Slice 8 of 38; MR 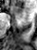

Annotated regions:
* anterior hippocampus: x1=11 y1=6 x2=22 y2=14